Image size 240x240
FLAIR magnetic resonance.
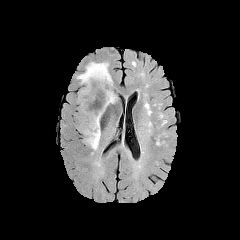
T1-weighted MR.
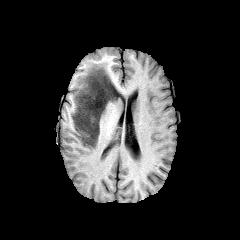
Post-contrast T1-weighted MR image.
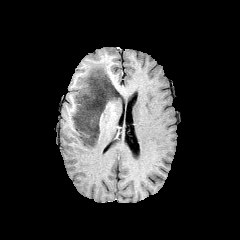
T2-weighted MRI.
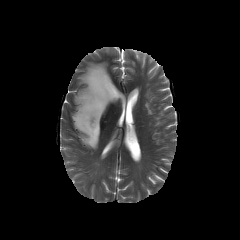
2 edema regions are located at bbox(78, 75, 87, 92); bbox(87, 63, 108, 76). The non-enhancing tumor core appears at bbox(74, 69, 118, 146).